Slice 61 of 155; Head
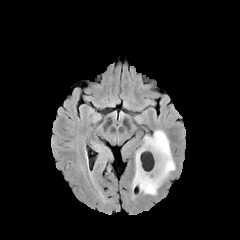
FLAIR magnetic resonance.
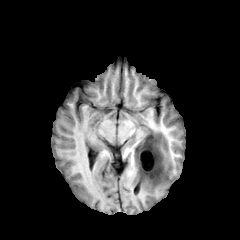
Same slice, T1-weighted magnetic resonance.
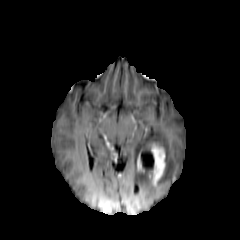
Post-contrast T1-weighted magnetic resonance of the same slice.
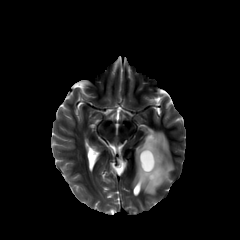
Same slice, T2-weighted magnetic resonance.
2 enhancing tumor regions are bounded by bbox=[151, 144, 165, 186]; bbox=[137, 154, 141, 170]. The edema is bounded by bbox=[132, 130, 175, 195]. The non-enhancing tumor core is at bbox=[140, 167, 153, 178].